FLAIR MRI.
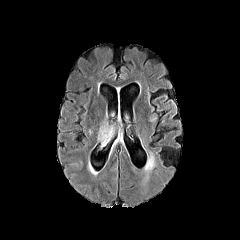
T1-weighted MRI.
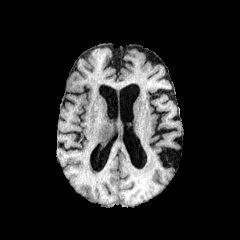
Post-contrast T1-weighted MR image.
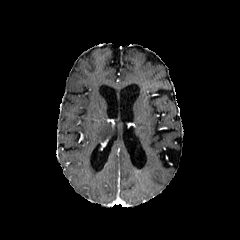
T2-weighted MRI.
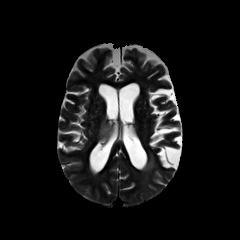
Findings:
- edema: x1=97 y1=121 x2=112 y2=142